Pelvis | CT slice 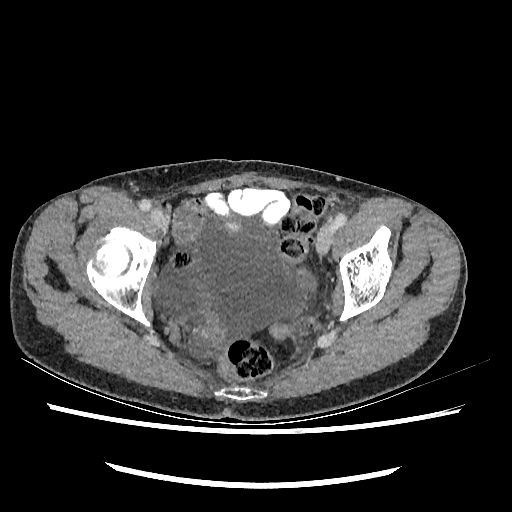

Urinary bladder = 157,213,315,341.